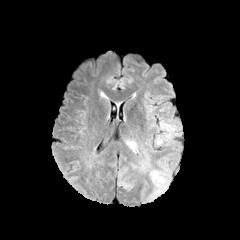
FLAIR MR image.
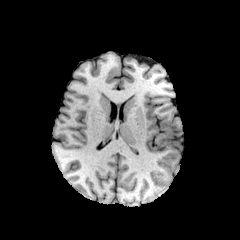
T1-weighted MR.
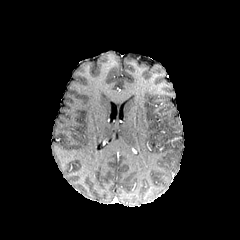
Post-contrast T1-weighted MR.
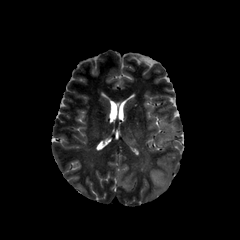
T2-weighted MR.
Image size 240x240
{
  "edema": [
    "l=125, t=139, r=138, b=153"
  ]
}